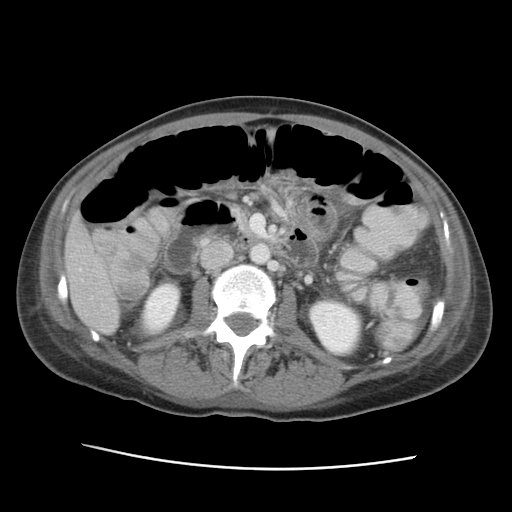

CT slice

Liver at [x1=66, y1=212, x2=114, y2=326].
Kidney at [x1=310, y1=301, x2=359, y2=354], [x1=144, y1=284, x2=178, y2=329].